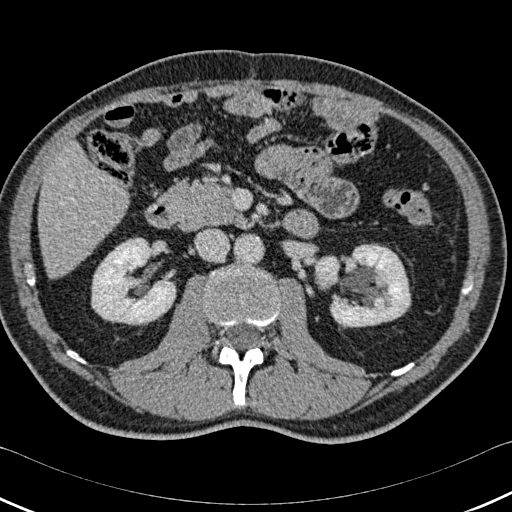
CT slice
3 kidney regions appear at left=316, top=257, right=338, bottom=286; left=92, top=239, right=175, bottom=323; left=331, top=245, right=409, bottom=326. The liver lies within left=38, top=146, right=128, bottom=276. 4 bone regions appear at left=219, top=347, right=262, bottom=405; left=67, top=351, right=85, bottom=362; left=206, top=267, right=279, bottom=326; left=391, top=363, right=413, bottom=375.